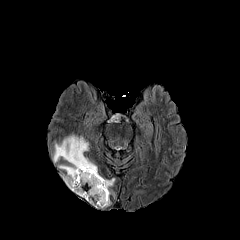
FLAIR magnetic resonance.
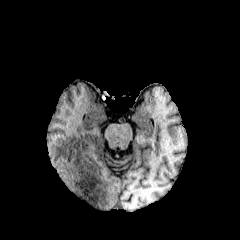
T1-weighted magnetic resonance.
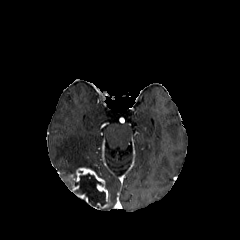
Same slice, post-contrast T1-weighted MR.
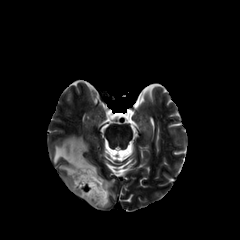
T2-weighted MR.
Brain
Annotated regions:
- non-enhancing tumor core: (x1=69, y1=173, x2=109, y2=209)
- enhancing tumor: (x1=67, y1=167, x2=109, y2=201)
- edema: (x1=104, y1=179, x2=115, y2=187), (x1=50, y1=135, x2=102, y2=187)